Image size 512x512; CT; Slice 648 of 685 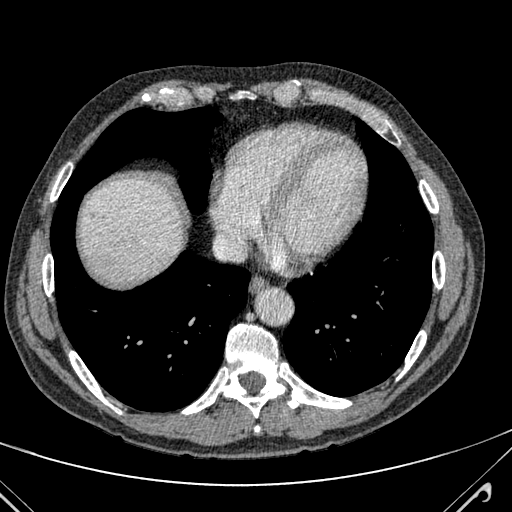
liver: 81 180 181 280